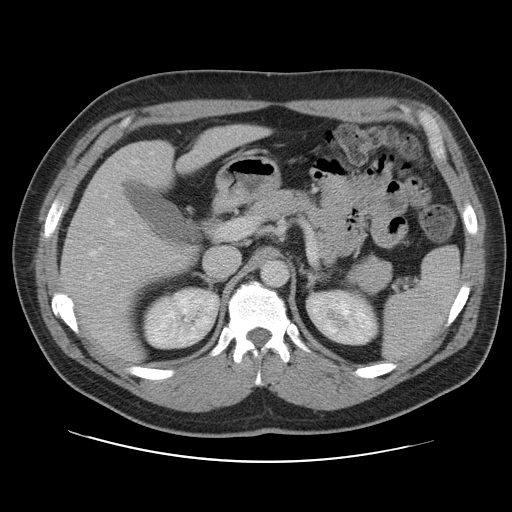
512x512 px; CT scan slice

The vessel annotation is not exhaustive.
<segmentation>
  <hepatic_vessel>114, 232, 126, 236; 108, 218, 113, 223; 107, 310, 109, 311; 87, 274, 90, 279; 90, 249, 96, 259</hepatic_vessel>
</segmentation>